Liver. CT image. 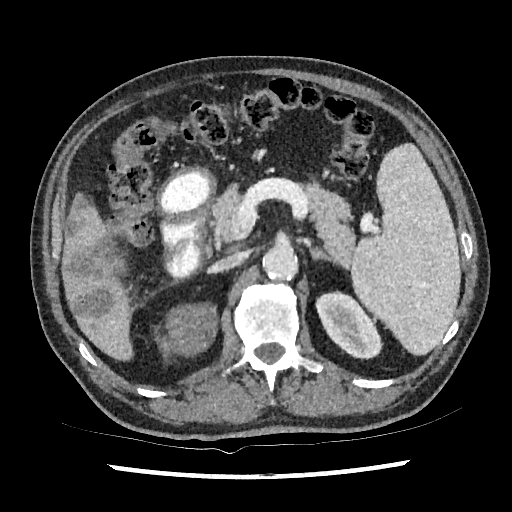 liver:
  - bbox=[63, 205, 132, 358]
liver_lesion:
  - bbox=[63, 232, 112, 279]
  - bbox=[72, 196, 87, 210]
  - bbox=[72, 284, 115, 326]
  - bbox=[66, 215, 81, 239]
kidney:
  - bbox=[316, 292, 381, 358]